Field of view 240 mm wide, 1.00 mm slice spacing. Brain.
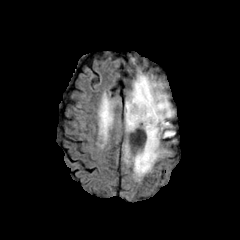
FLAIR MR image.
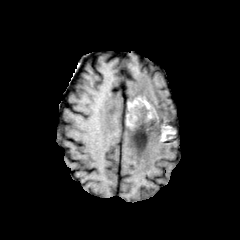
T1-weighted MRI.
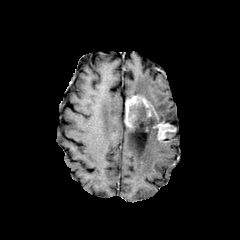
Post-contrast T1-weighted MR image.
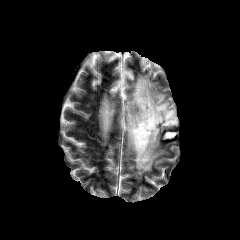
T2-weighted magnetic resonance.
Edema: l=98, t=98, r=114, b=134; l=128, t=72, r=175, b=124; l=121, t=123, r=139, b=132; l=124, t=130, r=167, b=180; l=134, t=106, r=144, b=125.
Enhancing tumor: l=153, t=121, r=170, b=139; l=125, t=96, r=151, b=129.
Non-enhancing tumor core: l=130, t=103, r=166, b=147.